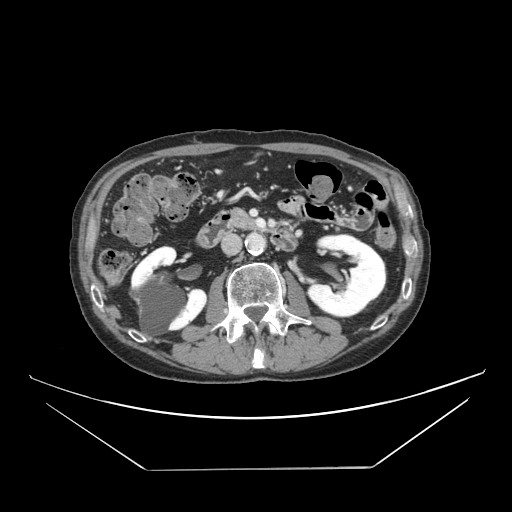

CT scan slice, Abdomen

Pancreas: bounding box (left=227, top=206, right=256, bottom=231).